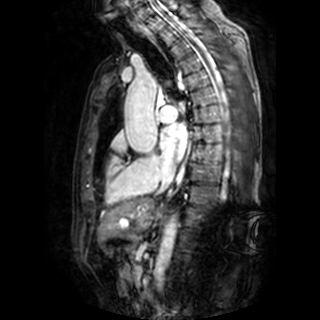

MRI; Image size 320x320
<segmentation>
  <left_atrium>rect(160, 123, 186, 161)</left_atrium>
</segmentation>